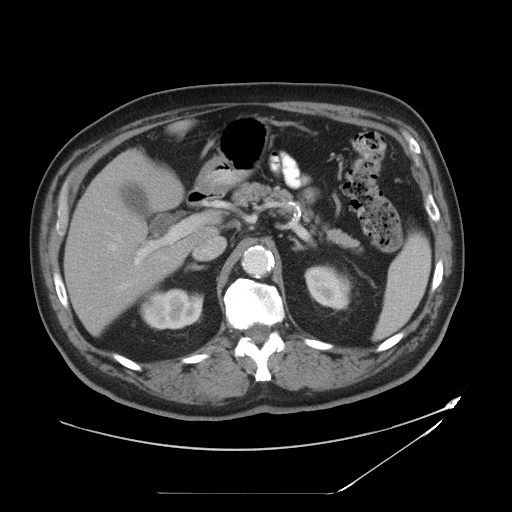 Computed tomography; Abdomen; 512x512
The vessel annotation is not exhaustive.
hepatic_vessel:
  - region(177, 257, 179, 260)
  - region(115, 282, 131, 291)
  - region(162, 254, 165, 259)
  - region(134, 281, 136, 282)
  - region(116, 233, 121, 242)
  - region(117, 217, 120, 218)
  - region(108, 244, 117, 250)
  - region(156, 268, 158, 269)
  - region(137, 238, 139, 239)
  - region(172, 246, 174, 247)
  - region(180, 242, 185, 244)
  - region(175, 261, 176, 262)
  - region(161, 267, 164, 271)
  - region(83, 273, 85, 274)